FLAIR MR image.
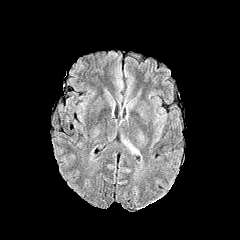
T1-weighted MR.
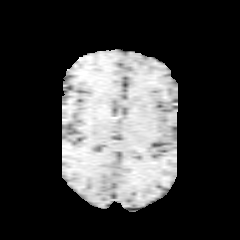
Post-contrast T1-weighted MRI.
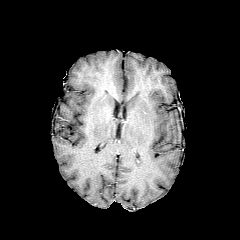
T2-weighted MRI.
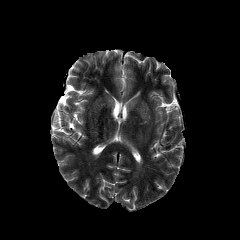
Head.
2 edema regions are located at bbox(122, 138, 139, 154); bbox(124, 100, 133, 109).